Hippocampus; MR 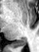

{
  "posterior_hippocampus": [
    "rect(16, 39, 25, 45)"
  ]
}